Slice index 91; CT

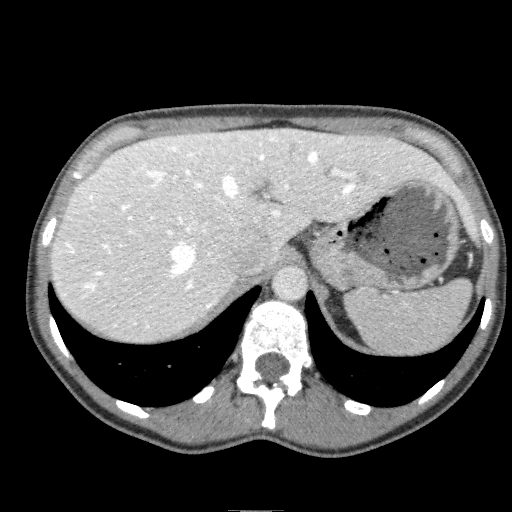
liver:
  - [50, 128, 478, 344]